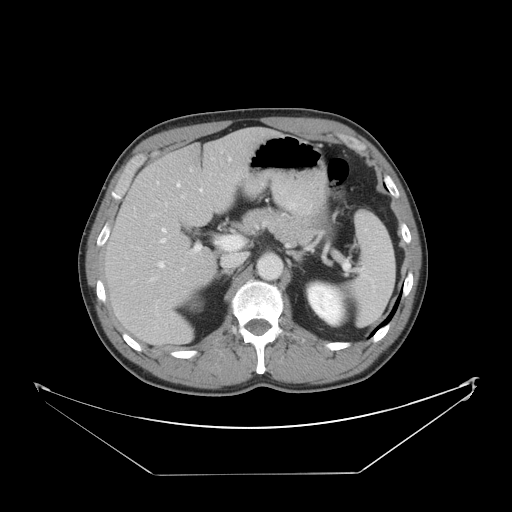 512x512 px. Abdomen. CT slice. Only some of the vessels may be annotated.
Hepatic vessel = {"x1": 160, "y1": 238, "x2": 165, "y2": 242}, {"x1": 228, "y1": 158, "x2": 231, "y2": 160}, {"x1": 162, "y1": 228, "x2": 165, "y2": 232}, {"x1": 177, "y1": 182, "x2": 180, "y2": 186}, {"x1": 199, "y1": 188, "x2": 202, "y2": 191}, {"x1": 181, "y1": 195, "x2": 184, "y2": 197}, {"x1": 158, "y1": 261, "x2": 164, "y2": 267}, {"x1": 182, "y1": 268, "x2": 183, "y2": 270}, {"x1": 157, "y1": 181, "x2": 158, "y2": 183}, {"x1": 149, "y1": 277, "x2": 155, "y2": 281}, {"x1": 166, "y1": 203, "x2": 167, "y2": 205}, {"x1": 211, "y1": 158, "x2": 213, "y2": 159}.